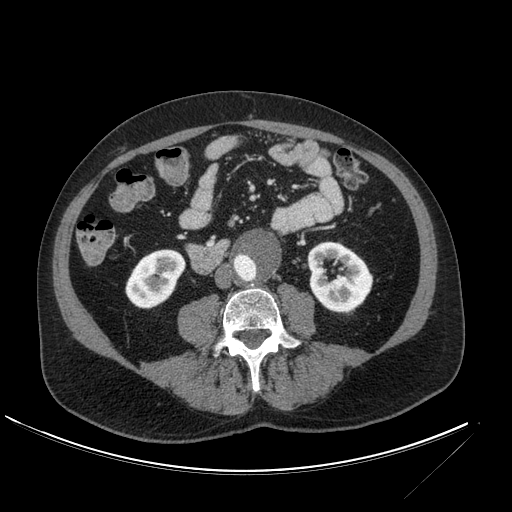

CT scan slice; 512x512 px
{"kidney": ["126,250,184,307", "309,242,371,311"]}